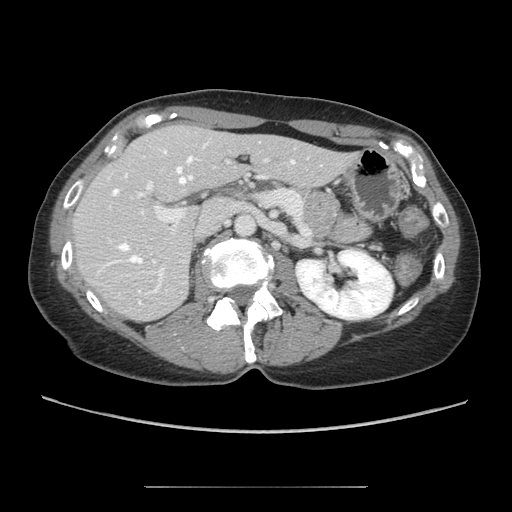 CT scan slice. Findings:
• pancreas: left=298, top=189, right=340, bottom=241